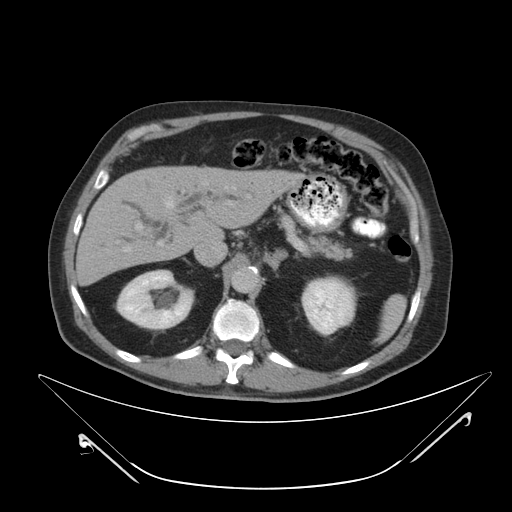 CT scan slice; Abdomen
The pancreas lies within box(308, 237, 345, 260).